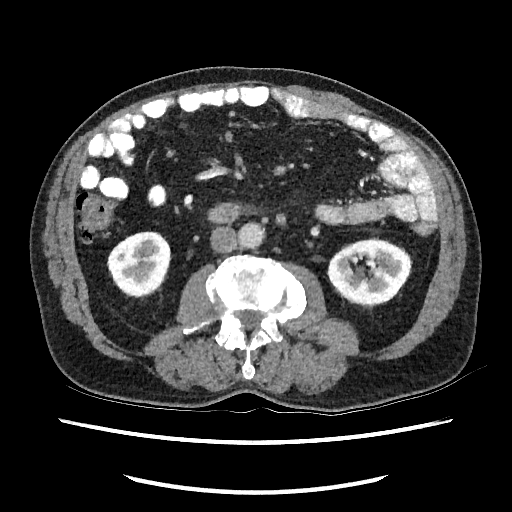
512x512, CT
Segmented structures:
• kidney: box=[327, 238, 411, 306]; box=[107, 232, 170, 297]